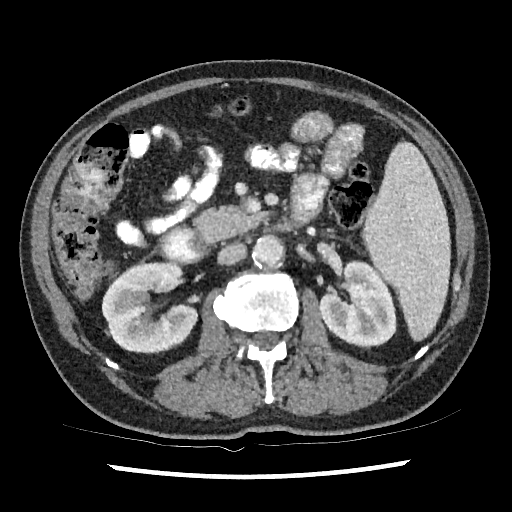 CT image. Abdomen.
2 kidney regions are located at (left=102, top=262, right=197, bottom=352), (left=319, top=262, right=395, bottom=345).